Slice index 75, Image size 240x240
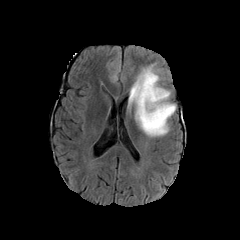
FLAIR MR image.
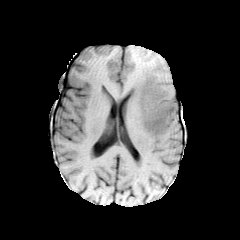
Same slice, T1-weighted MRI.
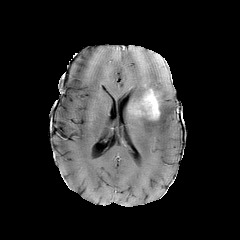
Post-contrast T1-weighted MRI.
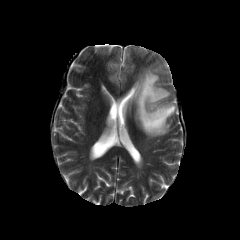
T2-weighted magnetic resonance.
Findings:
• enhancing tumor: (141,85,160,120)
• edema: (128,63,176,137)